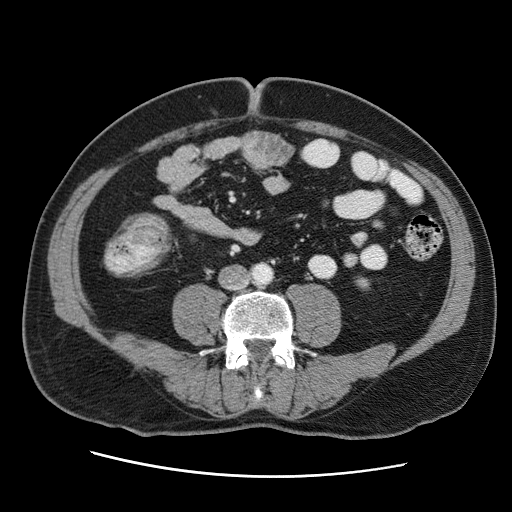
CT
The colon tumor is bounded by (126, 215, 171, 252).